240x240 px. Slice 52/155. Image width 240 mm.
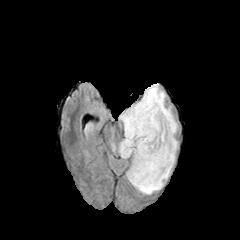
FLAIR MR.
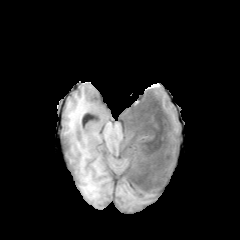
Same slice, T1-weighted MR image.
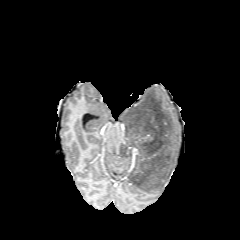
Same slice, post-contrast T1-weighted MR.
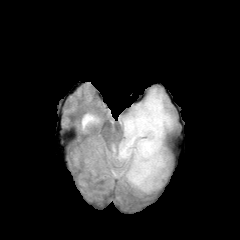
Same slice, T2-weighted MRI.
enhancing_tumor:
  - bbox(131, 147, 138, 167)
edema:
  - bbox(121, 156, 130, 175)
  - bbox(114, 130, 129, 155)
  - bbox(132, 85, 177, 193)
  - bbox(118, 106, 133, 124)
non-enhancing_tumor_core:
  - bbox(120, 96, 171, 193)